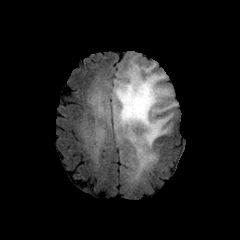
FLAIR magnetic resonance.
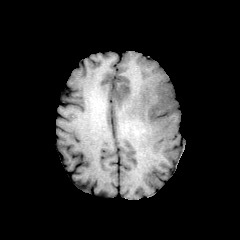
T1-weighted MRI.
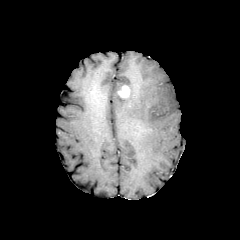
Post-contrast T1-weighted MR.
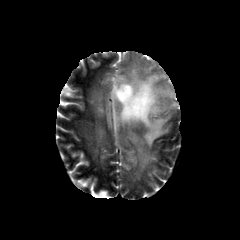
Same slice, T2-weighted magnetic resonance.
4 non-enhancing tumor core regions appear at [122,121,147,138], [161,88,169,95], [115,66,144,97], [150,104,159,113]. The enhancing tumor is located at [118,85,129,97]. The edema is bounded by [95,59,176,172].